Lower abdomen. Slice 45 of 212. CT slice. 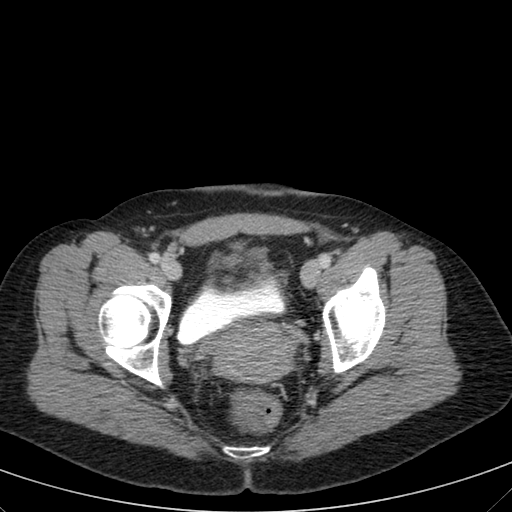 The urinary bladder is bounded by 178,281,283,343.